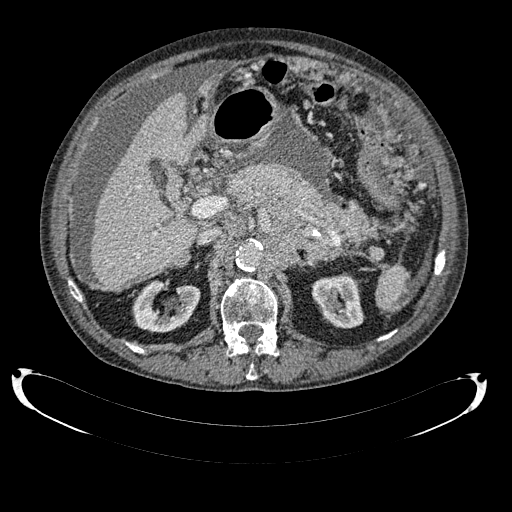
CT slice, 512x512 px, Liver
<segmentation>
  <kidney>133,281,199,331; 312,276,362,327</kidney>
  <liver>199,79,212,95; 92,92,207,291</liver>
</segmentation>